Computed tomography. 512x512 px. Image width 500 mm.
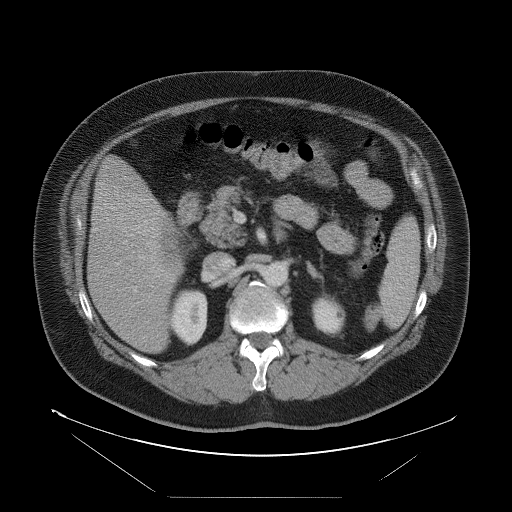 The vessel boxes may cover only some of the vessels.
Hepatic vessel = bbox=[150, 218, 155, 220]; bbox=[151, 227, 159, 237]; bbox=[144, 220, 148, 223]; bbox=[122, 226, 125, 231]; bbox=[139, 256, 144, 258]; bbox=[158, 274, 160, 275]; bbox=[123, 240, 126, 243]; bbox=[151, 256, 153, 260]; bbox=[133, 287, 136, 292]; bbox=[127, 233, 132, 235].
Liver tumor = bbox=[162, 218, 181, 260].